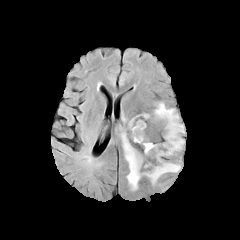
FLAIR MRI.
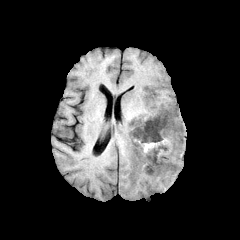
Same slice, T1-weighted MRI.
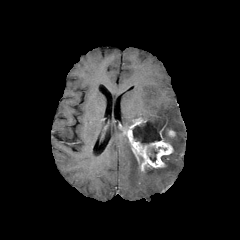
Same slice, post-contrast T1-weighted MRI.
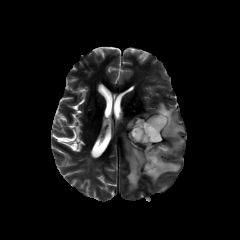
Same slice, T2-weighted magnetic resonance.
240x240; Brain
Non-enhancing tumor core = [x1=147, y1=146, x2=161, y2=163], [x1=132, y1=119, x2=173, y2=146].
Edema = [x1=144, y1=161, x2=180, y2=183], [x1=121, y1=132, x2=140, y2=190], [x1=148, y1=102, x2=184, y2=155].
Enhancing tumor = [x1=127, y1=117, x2=172, y2=169].